Liver; Slice 439/846; Computed tomography 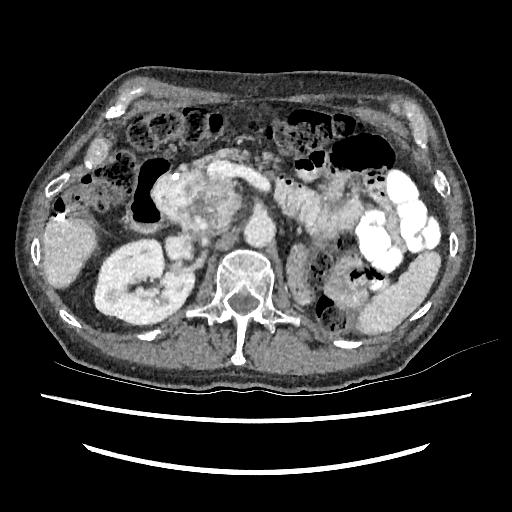 Kidney = l=95, t=240, r=194, b=324.
Liver = l=43, t=219, r=96, b=287.